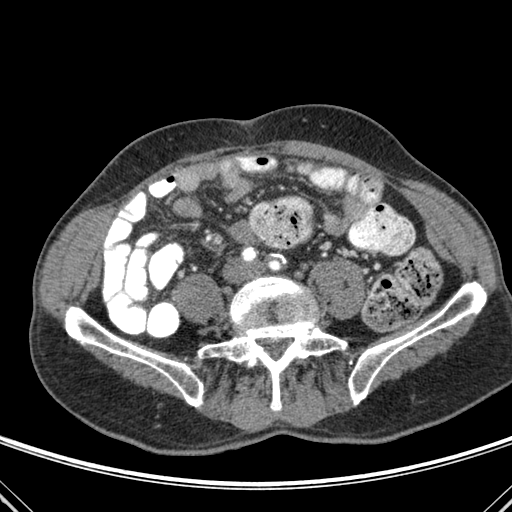
CT

Bone at 198,277,346,411; 65,306,203,406; 348,282,486,404.